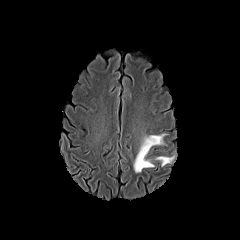
FLAIR MR.
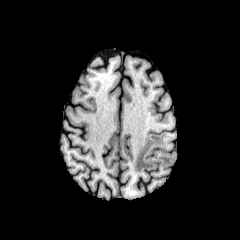
T1-weighted magnetic resonance of the same slice.
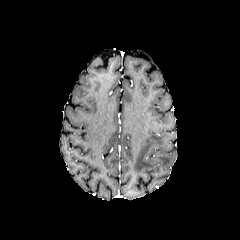
Post-contrast T1-weighted MRI of the same slice.
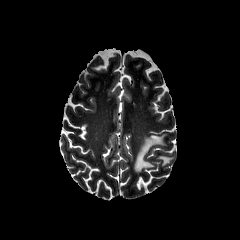
T2-weighted magnetic resonance.
Edema: bounding box rect(133, 134, 165, 173); rect(156, 156, 173, 166).